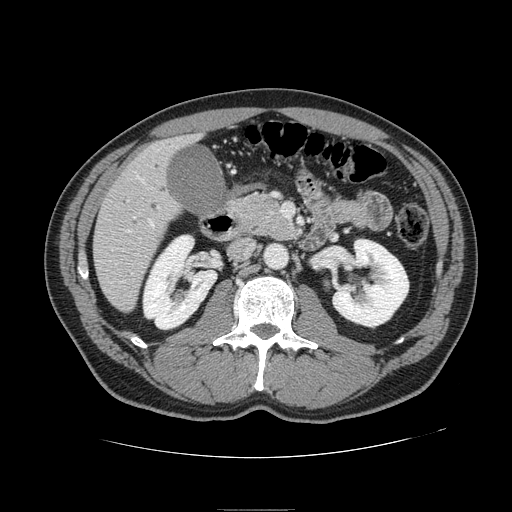

CT scan slice
Pancreas at 228, 195, 296, 240.